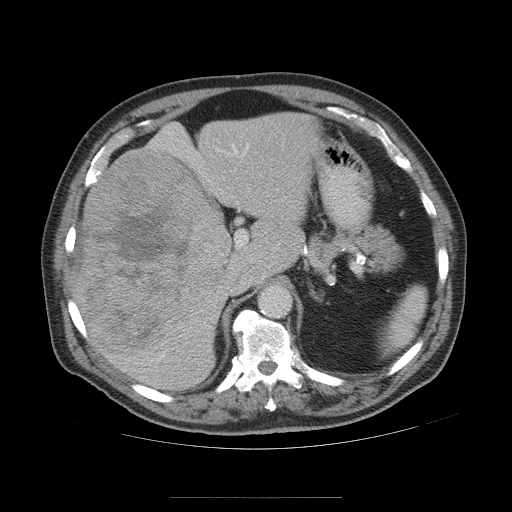

Liver | CT slice
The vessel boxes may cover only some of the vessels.
{
  "hepatic_vessel": [
    "[234, 230, 247, 248]",
    "[223, 152, 231, 155]",
    "[162, 351, 164, 356]",
    "[216, 148, 222, 151]",
    "[251, 258, 251, 261]",
    "[231, 144, 236, 153]",
    "[241, 144, 249, 156]"
  ],
  "liver_tumor": [
    "[75, 149, 223, 355]"
  ]
}